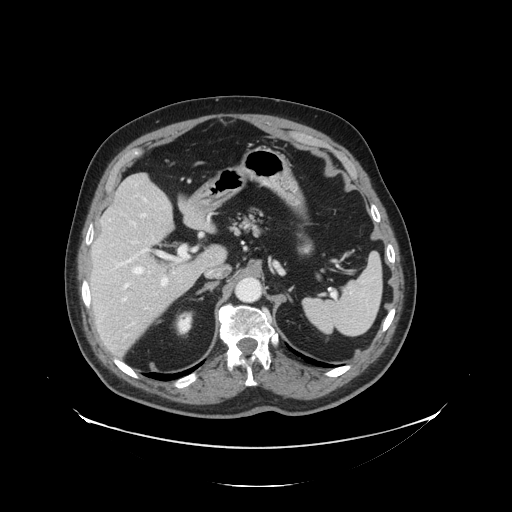 Image size 512x512; CT scan slice
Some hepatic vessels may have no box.
Hepatic vessel — l=148, t=272, r=149, b=273; l=145, t=308, r=146, b=309; l=123, t=298, r=126, b=300; l=144, t=249, r=149, b=251; l=142, t=214, r=147, b=216; l=124, t=284, r=129, b=287; l=207, t=271, r=212, b=275; l=161, t=277, r=167, b=286; l=201, t=233, r=202, b=234; l=157, t=253, r=164, b=255; l=117, t=260, r=130, b=266; l=133, t=267, r=144, b=274; l=139, t=196, r=146, b=201.